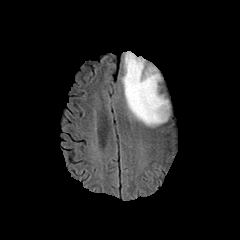
FLAIR MRI.
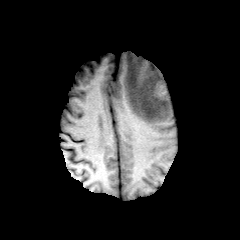
T1-weighted MR image of the same slice.
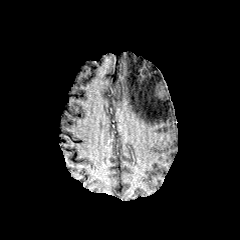
Post-contrast T1-weighted MR image of the same slice.
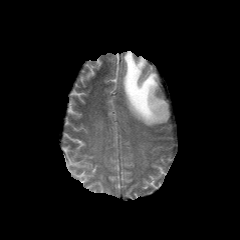
Same slice, T2-weighted MRI.
Image size 240x240 | Head
{"edema": ["121 51 169 126"]}